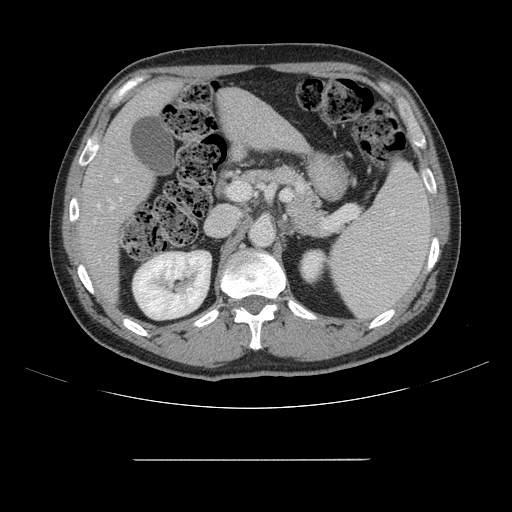
CT image.

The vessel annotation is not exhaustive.
{
  "hepatic_vessel": [
    "left=110, top=200, right=114, bottom=208",
    "left=114, top=178, right=118, bottom=182",
    "left=98, top=205, right=100, bottom=207",
    "left=119, top=198, right=121, bottom=200",
    "left=94, top=219, right=95, bottom=222"
  ]
}